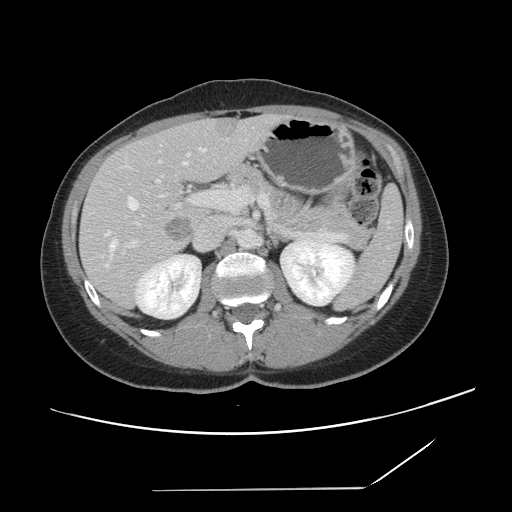 Abdomen. 512x512. CT slice. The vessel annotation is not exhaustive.
The liver tumor is bounded by 164 218 194 242. 15 hepatic vessel regions are bounded by 104 230 110 236, 110 240 117 253, 187 153 189 155, 123 252 124 253, 159 160 160 162, 159 195 164 196, 142 214 143 216, 124 162 129 167, 175 204 179 208, 106 263 108 266, 156 175 162 182, 128 197 137 209, 129 240 136 246, 184 162 187 164, 200 148 205 151.